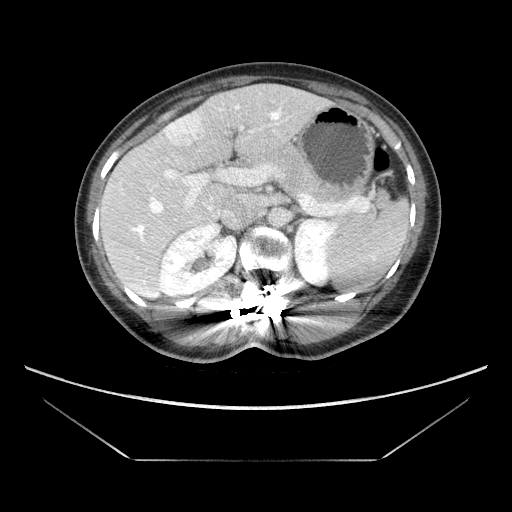
CT slice | Image size 512x512 | Liver
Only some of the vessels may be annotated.
{"liver_tumor": ["(left=167, top=115, right=202, bottom=144)"], "hepatic_vessel": ["(left=150, top=199, right=161, bottom=211)", "(left=217, top=165, right=276, bottom=184)", "(left=180, top=174, right=208, bottom=209)", "(left=165, top=169, right=178, bottom=179)"]}